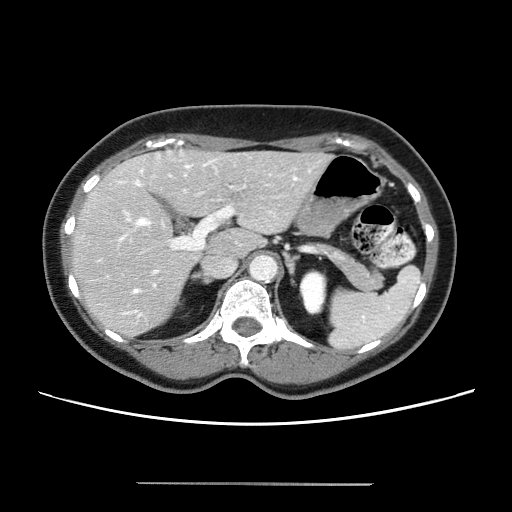
Liver; CT slice

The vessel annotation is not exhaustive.
Hepatic vessel = box(139, 219, 148, 224); box(136, 182, 139, 184); box(171, 207, 231, 249); box(134, 289, 137, 292).